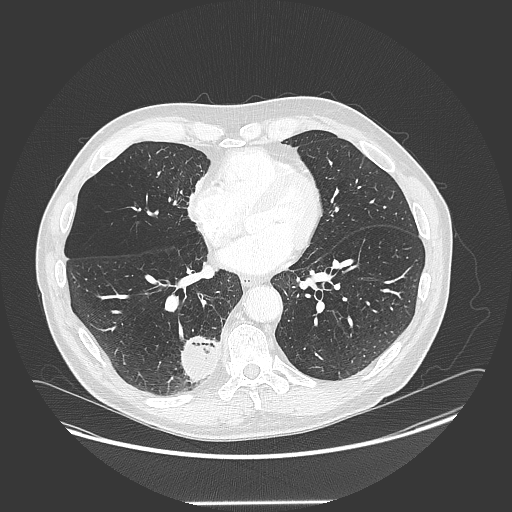

CT image | 512x512 px
Lung tumor: (x1=181, y1=336, x2=220, y2=383).